Slice 79 of 109. 320x320 px. MR image. Cardiac.
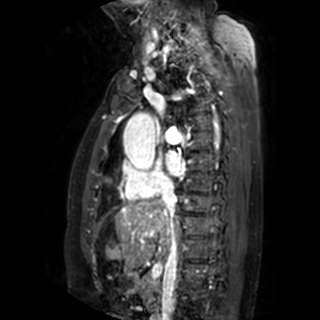 The left atrium is at bbox(166, 152, 184, 175).